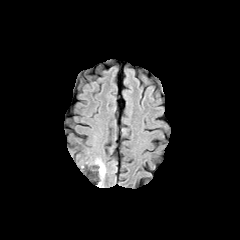
FLAIR MR.
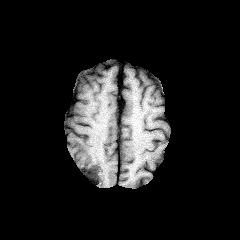
Same slice, T1-weighted MR.
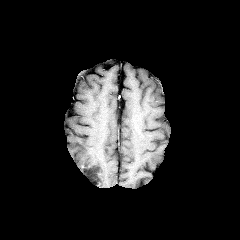
Post-contrast T1-weighted magnetic resonance of the same slice.
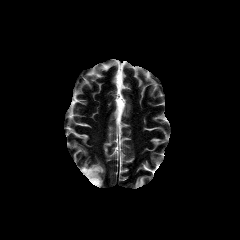
T2-weighted MRI.
Brain
Segmented structures:
- edema: box(92, 157, 106, 186)